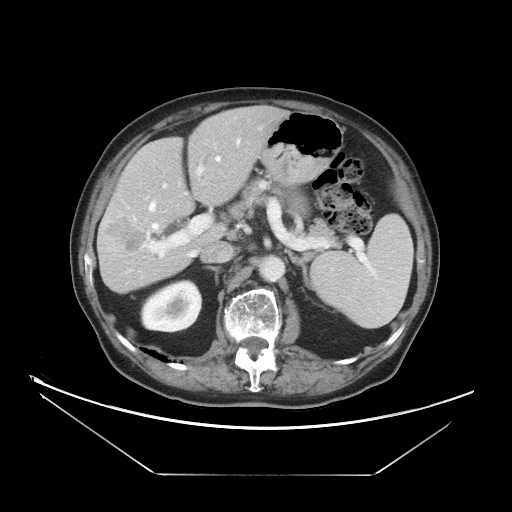
Abdomen; CT image
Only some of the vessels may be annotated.
* liver tumor: 108, 217, 147, 251
* hepatic vessel: 214, 156, 220, 161; 152, 223, 158, 228; 134, 217, 135, 219; 188, 250, 196, 255; 140, 231, 175, 257; 236, 138, 239, 145; 148, 200, 155, 212; 198, 168, 201, 174; 163, 184, 166, 186